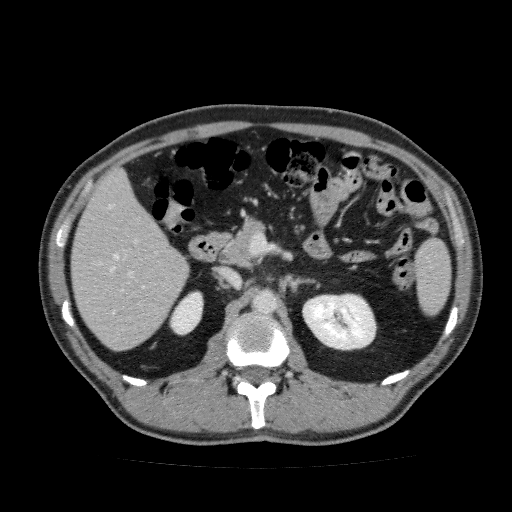
CT
Annotated regions:
* kidney: l=171, t=292, r=202, b=334; l=303, t=294, r=375, b=349
* liver: l=70, t=166, r=187, b=351